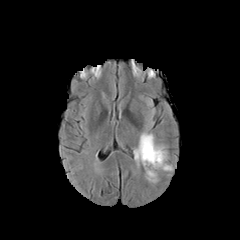
FLAIR magnetic resonance.
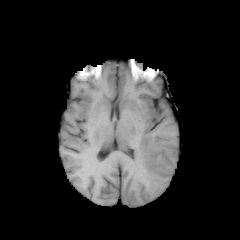
T1-weighted magnetic resonance.
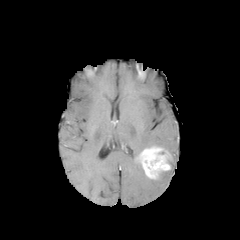
Post-contrast T1-weighted magnetic resonance.
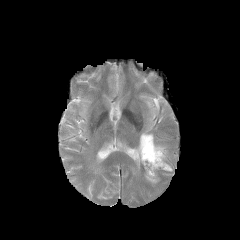
T2-weighted MR.
Image size 240x240.
enhancing tumor: <bbox>135, 144, 172, 180</bbox> | edema: <bbox>133, 122, 164, 160</bbox>